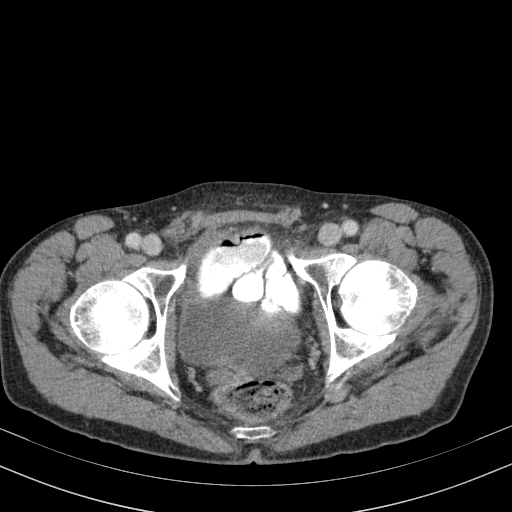 CT
<segmentation>
  <urinary_bladder>bbox=[173, 292, 290, 376]; bbox=[188, 233, 220, 259]</urinary_bladder>
</segmentation>